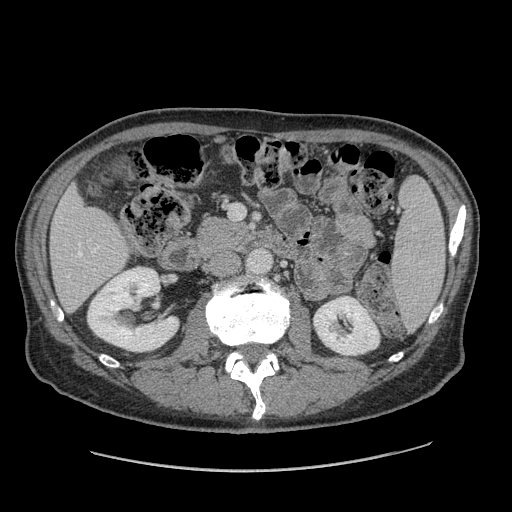

CT scan slice | 512x512
The pancreas is at (left=201, top=218, right=248, bottom=244).